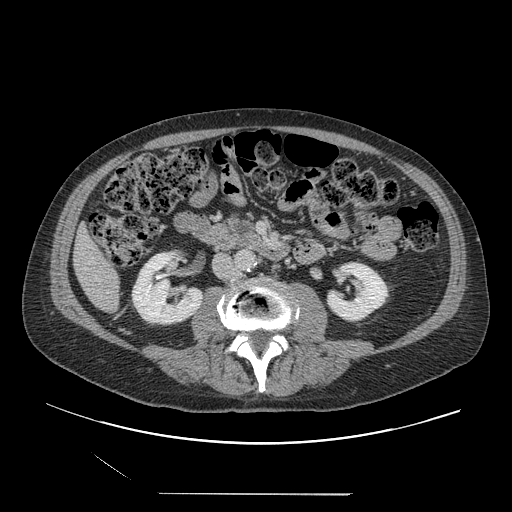

CT image, Abdomen, 512x512
Segmented structures:
* pancreatic tumor: left=235, top=220, right=251, bottom=236
* pancreas: left=211, top=213, right=262, bottom=249